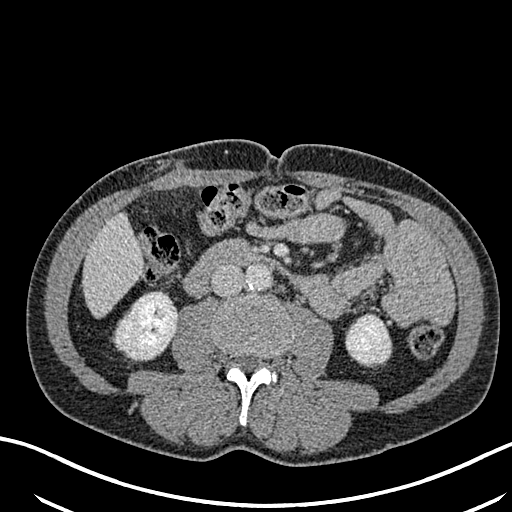

Image size 512x512, CT scan slice
Kidney = x1=346, y1=315, x2=390, y2=363; x1=116, y1=292, x2=176, y2=358.
Liver = x1=83, y1=213, x2=141, y2=316.